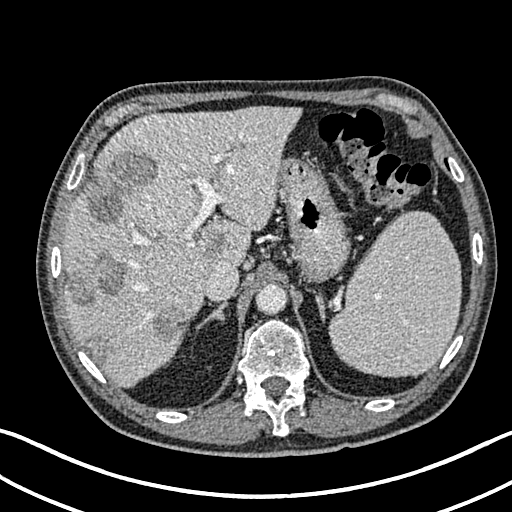

Liver. Computed tomography.
liver:
  - (64, 107, 300, 384)
liver_lesion:
  - (86, 152, 160, 222)
  - (87, 338, 112, 360)
  - (209, 232, 226, 251)
  - (69, 252, 127, 307)
  - (152, 305, 184, 341)